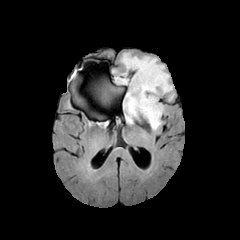
FLAIR MR.
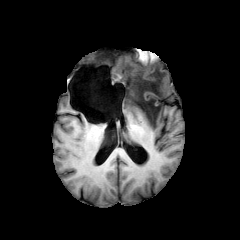
T1-weighted MRI of the same slice.
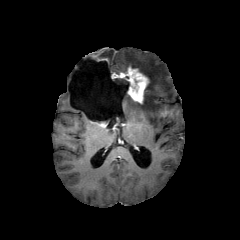
Post-contrast T1-weighted MR of the same slice.
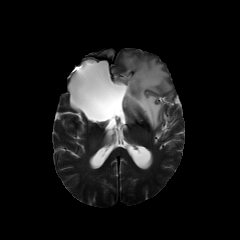
T2-weighted MRI of the same slice.
Image size 240x240, Head
non-enhancing_tumor_core:
  - x1=100, y1=86, x2=113, y2=101
  - x1=114, y1=78, x2=129, y2=89
  - x1=124, y1=72, x2=158, y2=117
enhancing_tumor:
  - x1=114, y1=66, x2=148, y2=103
edema:
  - x1=120, y1=52, x2=173, y2=130